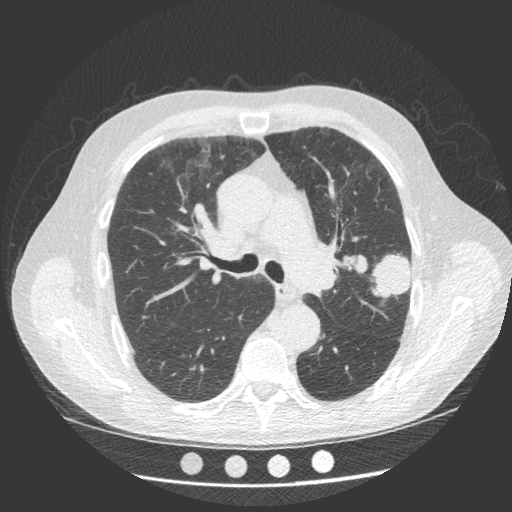 Image size 512x512, CT slice, Thorax
lung_tumor:
  - (left=342, top=252, right=411, bottom=306)